Brain | Slice 73 of 155 | 240x240 px | Image width 240 mm
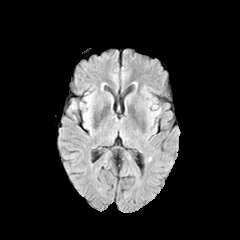
FLAIR magnetic resonance.
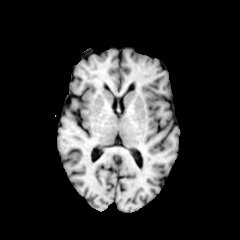
Same slice, T1-weighted MR image.
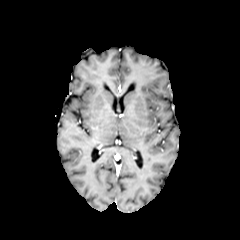
Same slice, post-contrast T1-weighted MR image.
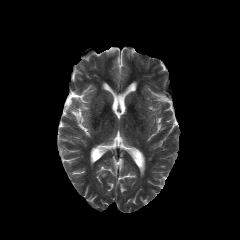
T2-weighted MR.
edema: left=150, top=109, right=159, bottom=118